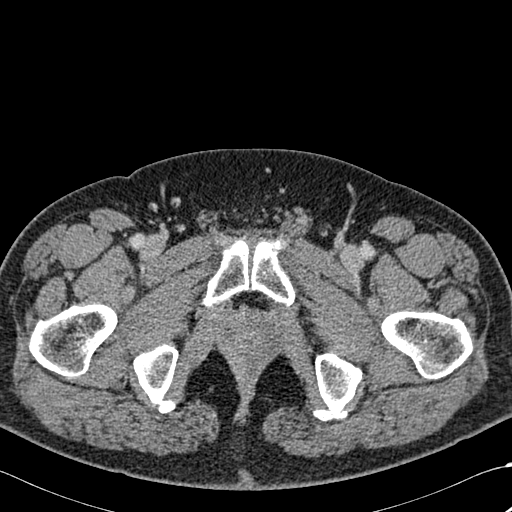

CT image | 512x512 px

<segmentation>
  <bone>(x1=133, y1=344, x2=177, y2=412), (x1=381, y1=311, x2=472, y2=378), (x1=204, y1=241, x2=294, y2=306), (x1=29, y1=303, x2=117, y2=376), (x1=315, y1=353, x2=361, y2=420)</bone>
</segmentation>